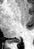

MR. {"posterior_hippocampus": ["box(10, 38, 20, 42)"]}